512x512. CT scan slice. Field of view 426 mm wide, 2.50 mm slice spacing. Abdomen.

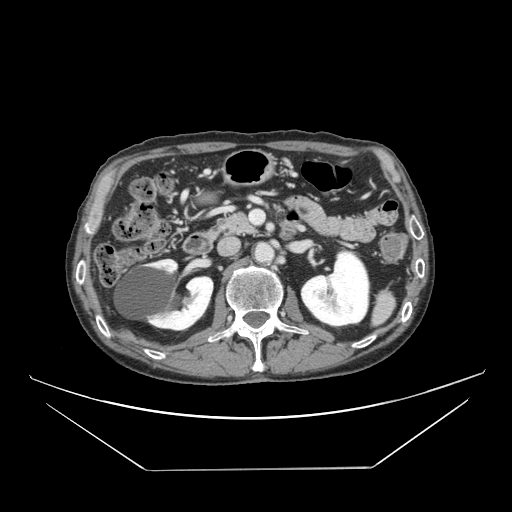 {"pancreas": ["(215,210,256,237)"]}